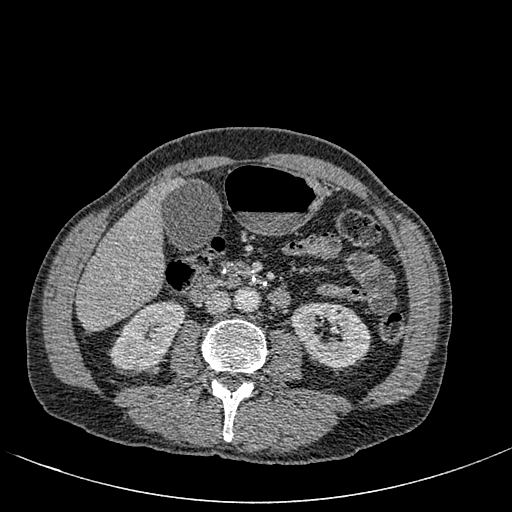
CT image
Liver = {"x1": 76, "y1": 178, "x2": 185, "y2": 330}.
Kidney = {"x1": 110, "y1": 302, "x2": 184, "y2": 371}, {"x1": 291, "y1": 303, "x2": 370, "y2": 369}.